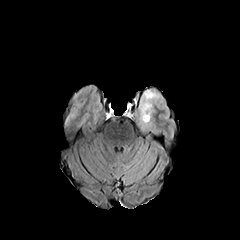
FLAIR magnetic resonance.
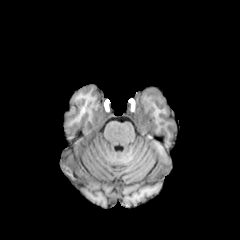
T1-weighted MRI.
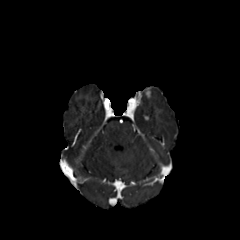
Post-contrast T1-weighted magnetic resonance.
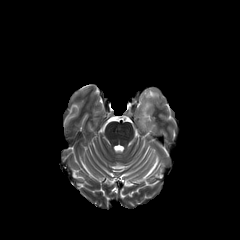
T2-weighted MR.
{"edema": ["region(134, 91, 162, 133)"]}